CT scan slice | Slice 28/85
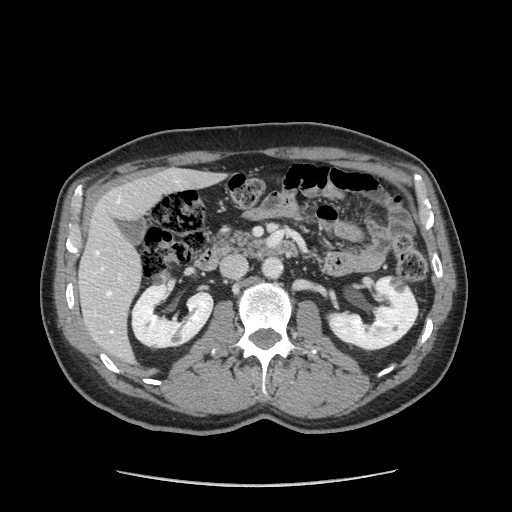

Pancreas: (214,230,260,257).